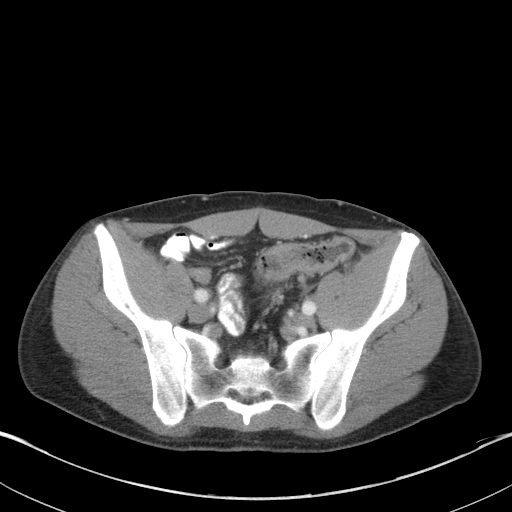 CT image; 512x512 px
Colon tumor at (264,237,356,279).